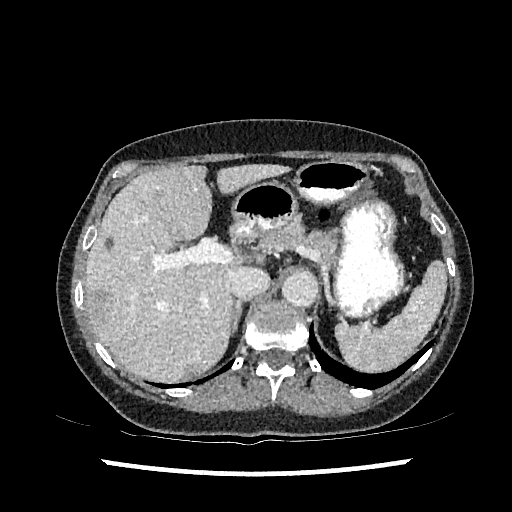
CT image | 512x512 px

liver: (x1=86, y1=166, x2=241, y2=380), (x1=218, y1=165, x2=286, y2=192) | focal liver lesion: (x1=106, y1=238, x2=113, y2=247), (x1=87, y1=288, x2=111, y2=325)